MR. Slice 19/37. Field of view 33x51 mm. 33x51 px. Medial temporal lobe. 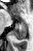 - posterior hippocampus: 10 24 26 40
- anterior hippocampus: 22 22 24 23